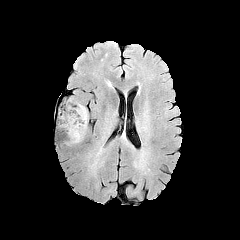
FLAIR MRI.
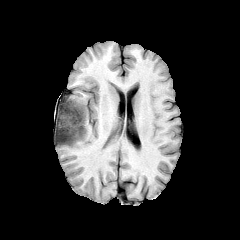
T1-weighted MRI.
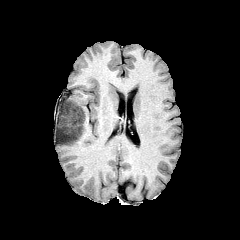
Post-contrast T1-weighted MR image.
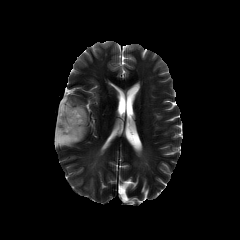
Same slice, T2-weighted MRI.
Edema = (79, 104, 88, 124), (59, 103, 75, 115).
Non-enhancing tumor core = (57, 106, 86, 144).